Slice index 15 | 512x512 px | CT image

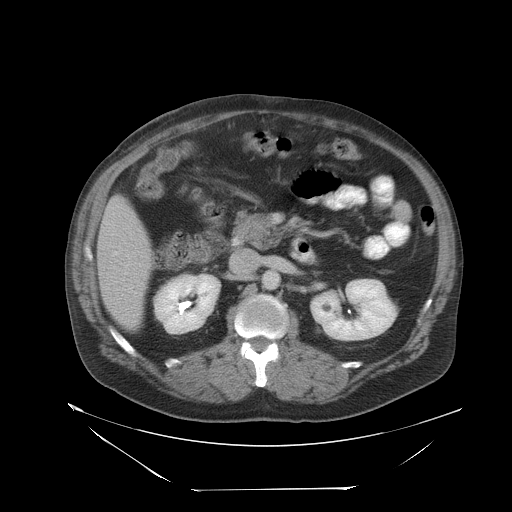

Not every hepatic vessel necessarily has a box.
hepatic_vessel:
  - <bbox>114, 252, 116, 254</bbox>